512x512 px; Field of view 432 mm wide, 5.00 mm slice spacing; Abdomen; Computed tomography; Slice 12 of 47

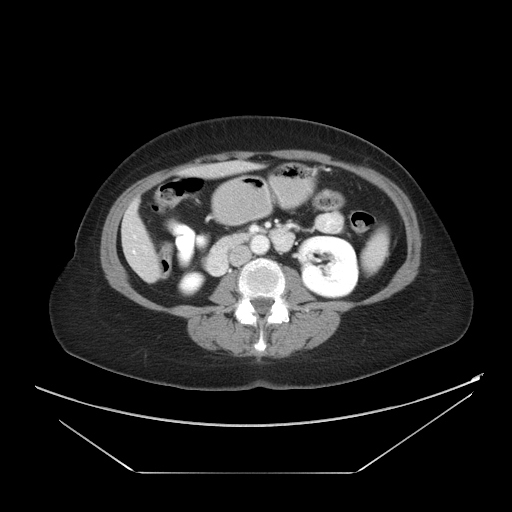
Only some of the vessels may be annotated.
<segmentation>
  <hepatic_vessel>133:236:135:237, 133:251:135:253</hepatic_vessel>
</segmentation>